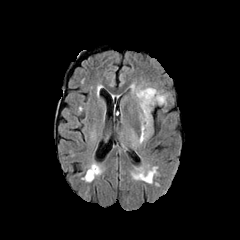
FLAIR MR.
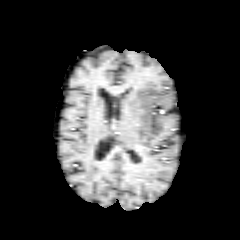
T1-weighted magnetic resonance of the same slice.
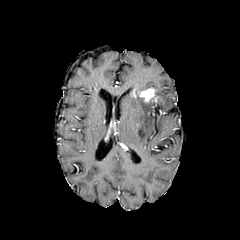
Post-contrast T1-weighted MR.
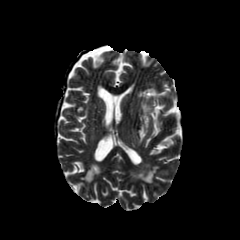
T2-weighted MR.
240x240 px
edema:
  - box(135, 87, 167, 143)
enhancing_tumor:
  - box(141, 89, 154, 100)